Field of view 240 mm wide, 1.00 mm slice spacing
FLAIR MR.
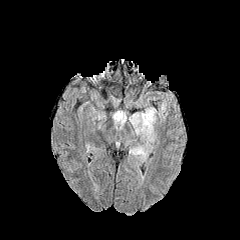
T1-weighted MR image.
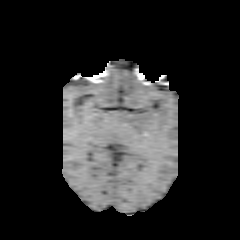
Post-contrast T1-weighted magnetic resonance.
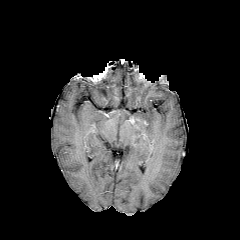
T2-weighted MR image.
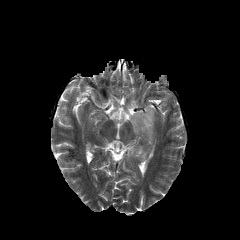
Edema at (x1=129, y1=107, x2=157, y2=162), (x1=159, y1=102, x2=166, y2=120), (x1=112, y1=111, x2=126, y2=128).
Enhancing tumor at (x1=128, y1=115, x2=148, y2=131).